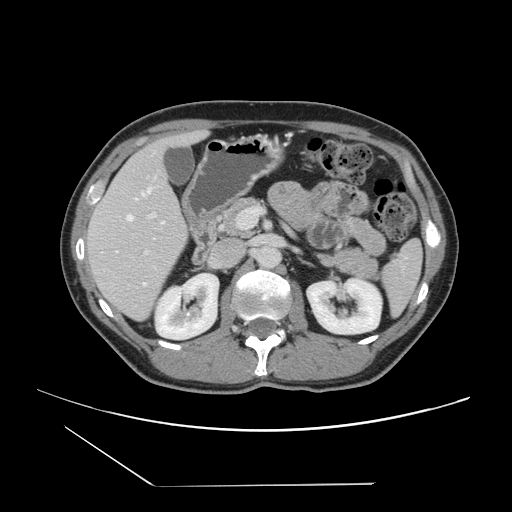 Liver; CT

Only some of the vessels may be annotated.
{
  "hepatic_vessel": [
    "[147,176,148,178]",
    "[153,176,155,180]"
  ]
}